240x240 px.
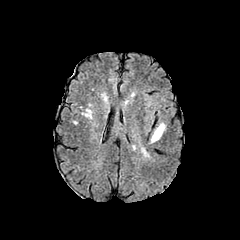
FLAIR MRI.
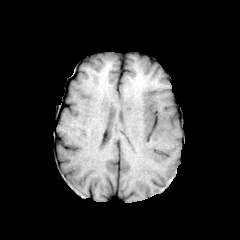
T1-weighted MR image.
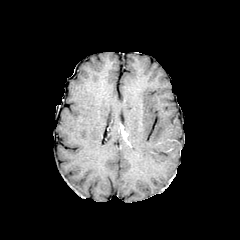
Same slice, post-contrast T1-weighted MRI.
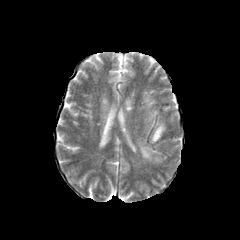
T2-weighted magnetic resonance.
Edema — left=138, top=123, right=165, bottom=162; left=131, top=141, right=137, bottom=152.